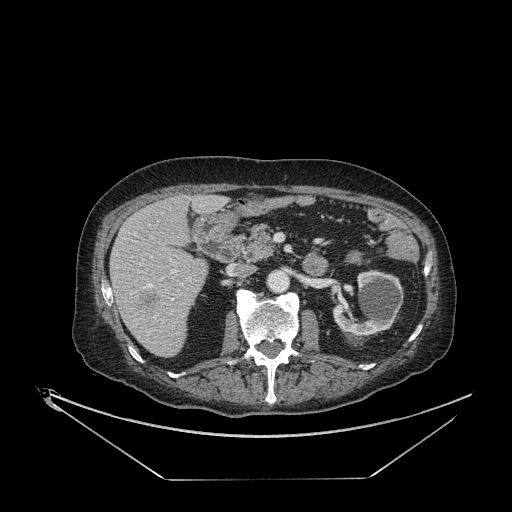 Computed tomography; Image size 512x512
liver: <bbox>110, 194, 228, 357</bbox> | kidney: <bbox>357, 270, 402, 294</bbox>, <bbox>321, 278, 399, 335</bbox>, <bbox>344, 285, 352, 292</bbox> | hepatic lesion: <bbox>138, 291, 159, 310</bbox>